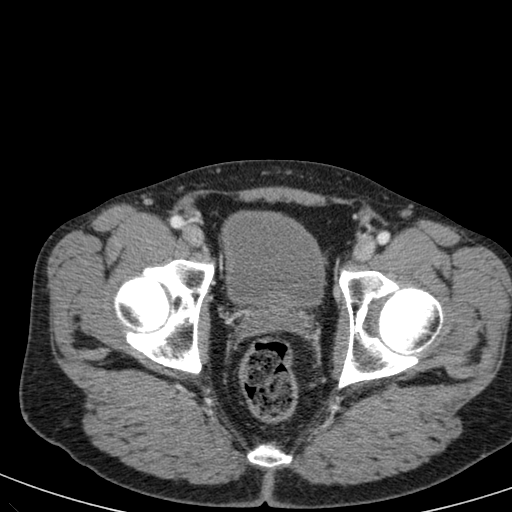 Computed tomography | Lower abdomen

<segmentation>
  <urinary_bladder>region(222, 211, 323, 308)</urinary_bladder>
</segmentation>